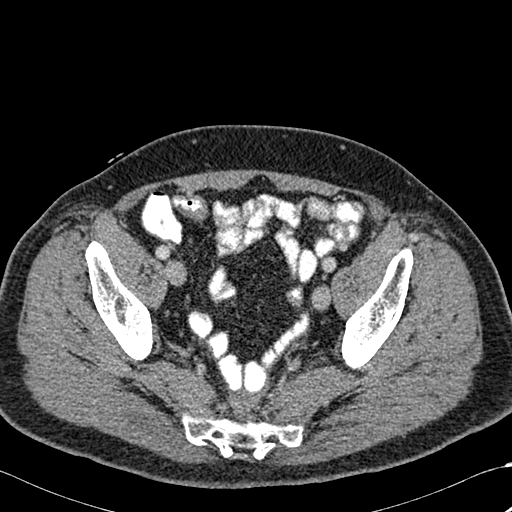

CT image
3 bone regions are bounded by l=342, t=248, r=412, b=368; l=183, t=415, r=302, b=459; l=85, t=241, r=152, b=359.